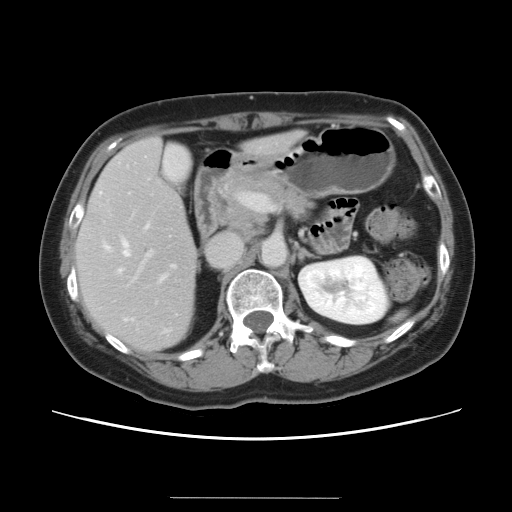

Liver; Image size 512x512; CT image
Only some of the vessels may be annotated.
Hepatic vessel = bbox(117, 269, 121, 272); bbox(171, 265, 174, 267); bbox(159, 275, 165, 281); bbox(163, 329, 168, 332); bbox(103, 245, 109, 250); bbox(122, 240, 129, 255); bbox(145, 224, 148, 228); bbox(131, 250, 152, 282); bbox(124, 318, 133, 320); bbox(99, 192, 101, 193).